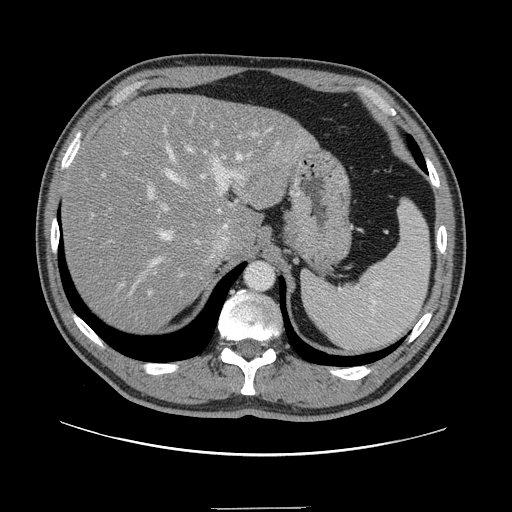
CT scan slice, Abdomen
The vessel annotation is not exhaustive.
partial: true
liver_tumor:
  - (left=243, top=168, right=283, bottom=205)
hepatic_vessel:
  # 15 of 21 shown
  - (left=236, top=154, right=244, bottom=160)
  - (left=268, top=128, right=272, bottom=131)
  - (left=252, top=132, right=257, bottom=136)
  - (left=151, top=258, right=161, bottom=264)
  - (left=239, top=136, right=241, bottom=138)
  - (left=147, top=291, right=152, bottom=294)
  - (left=148, top=187, right=153, bottom=199)
  - (left=167, top=171, right=185, bottom=185)
  - (left=168, top=148, right=175, bottom=161)
  - (left=213, top=159, right=243, bottom=194)
  - (left=187, top=147, right=191, bottom=150)
  - (left=131, top=285, right=135, bottom=293)
  - (left=162, top=205, right=167, bottom=210)
  - (left=201, top=175, right=205, bottom=178)
  - (left=161, top=230, right=172, bottom=239)